Field of view 434x434 mm; Thorax; Slice index 516; Computed tomography; 512x512 px 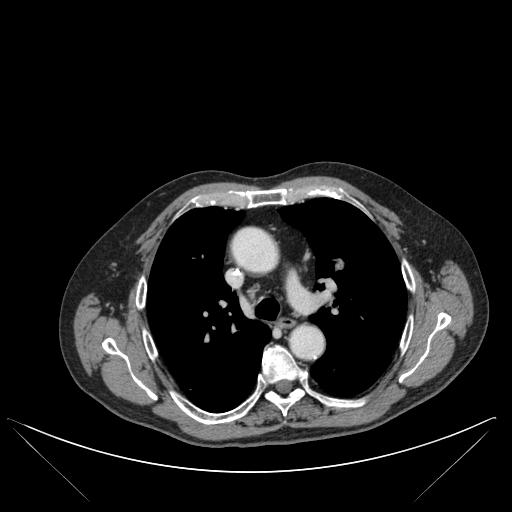

10 bone regions are bounded by (400, 317, 412, 351), (136, 277, 146, 308), (399, 312, 450, 381), (143, 330, 157, 358), (402, 261, 414, 290), (266, 389, 304, 415), (102, 338, 156, 399), (239, 189, 287, 207), (170, 346, 320, 424), (323, 398, 364, 407). 3 lung regions are bounded by (147, 207, 270, 412), (256, 299, 278, 320), (280, 198, 406, 396).